T2-weighted MR image.
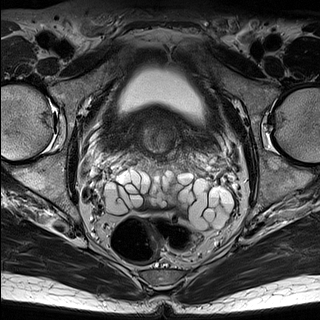
ADC MR image.
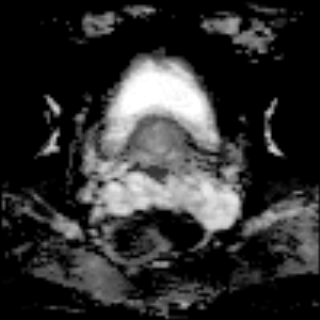
Prostate
Annotated regions:
• prostate transition zone: 140,122,176,154